Liver. Field of view 330x330 mm. CT slice. Slice 352 of 630. 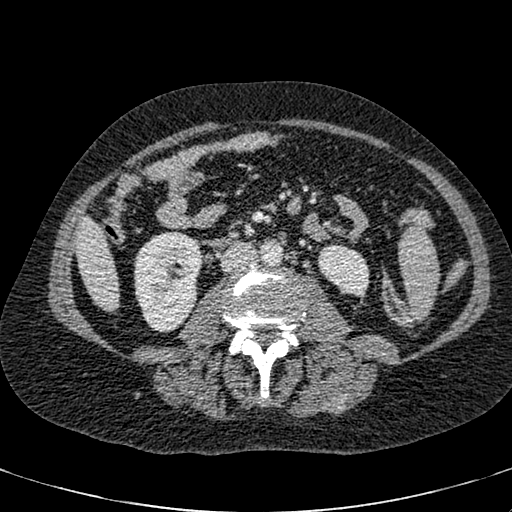

2 kidney regions appear at bbox(135, 232, 201, 331); bbox(318, 245, 367, 294). The liver is located at bbox(74, 216, 118, 310).